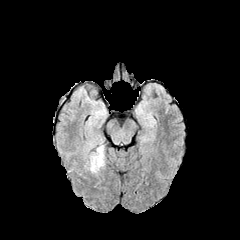
FLAIR MR.
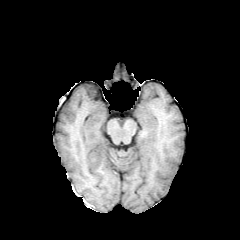
T1-weighted MR.
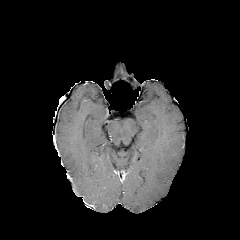
Post-contrast T1-weighted MRI.
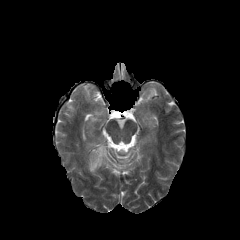
T2-weighted MRI of the same slice.
Brain. 240x240.
{
  "edema": [
    "(x1=82, y1=141, x2=106, y2=176)"
  ]
}